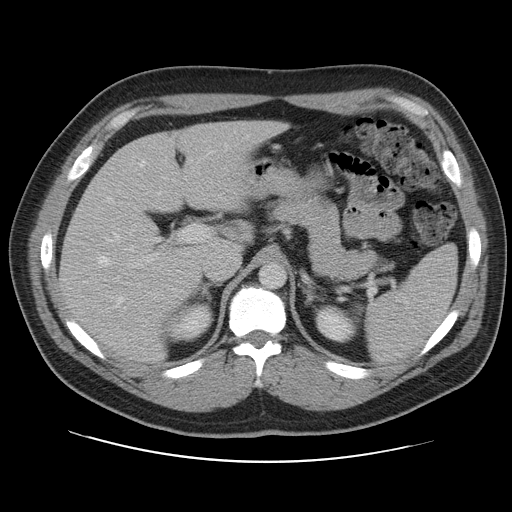
Liver | 512x512 | CT scan slice

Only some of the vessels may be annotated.
* hepatic vessel: l=224, t=243, r=226, b=246; l=130, t=246, r=134, b=251; l=148, t=253, r=157, b=261; l=151, t=237, r=160, b=241; l=150, t=225, r=156, b=230; l=116, t=297, r=122, b=307; l=114, t=229, r=118, b=238; l=159, t=246, r=162, b=247; l=137, t=283, r=140, b=286; l=98, t=256, r=109, b=265; l=234, t=247, r=236, b=249; l=106, t=238, r=111, b=241